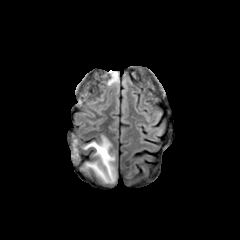
FLAIR MRI.
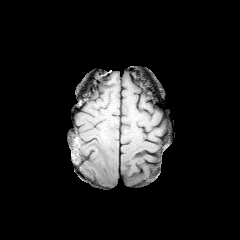
Same slice, T1-weighted MR.
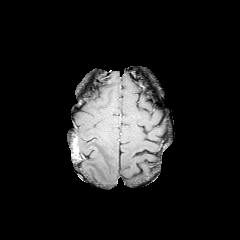
Post-contrast T1-weighted magnetic resonance.
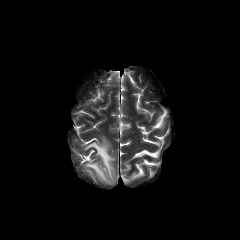
T2-weighted MR of the same slice.
Edema at 83,136,116,183.